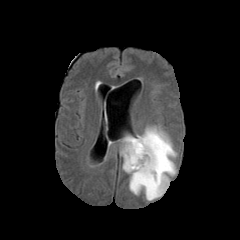
FLAIR MR.
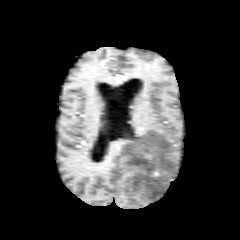
Same slice, T1-weighted MR image.
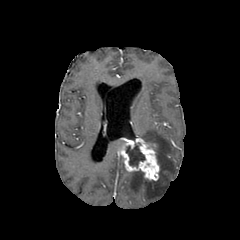
Post-contrast T1-weighted MRI of the same slice.
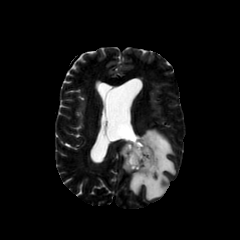
Same slice, T2-weighted magnetic resonance.
Head
The enhancing tumor appears at x1=121, y1=136, x2=159, y2=181. 2 non-enhancing tumor core regions appear at x1=137, y1=171, x2=154, y2=182; x1=126, y1=145, x2=144, y2=165. The edema appears at x1=122, y1=127, x2=176, y2=200.